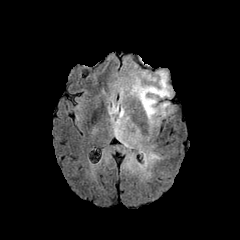
FLAIR MRI.
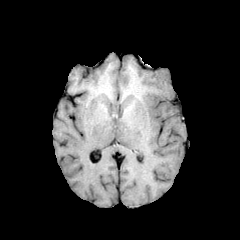
T1-weighted MRI.
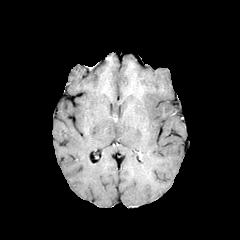
Post-contrast T1-weighted magnetic resonance.
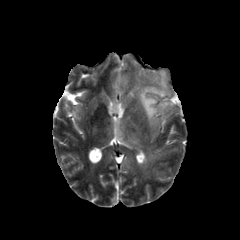
T2-weighted magnetic resonance.
edema: 128, 70, 172, 125; 114, 119, 122, 133 | non-enhancing tumor core: 151, 83, 163, 90